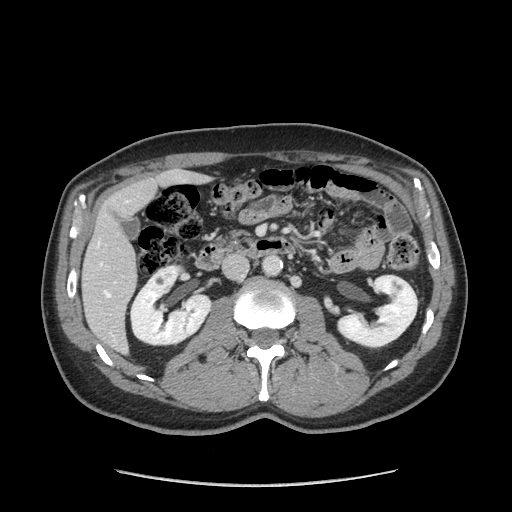

512x512 px; CT image; Abdomen

Pancreas: [215, 231, 253, 254].